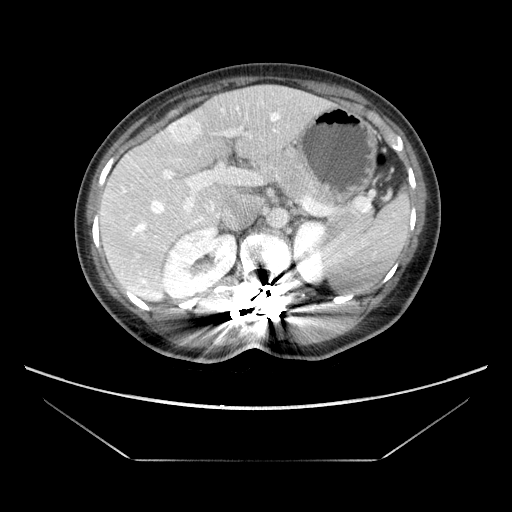
Liver, CT image
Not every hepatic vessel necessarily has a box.
hepatic_vessel:
  - box(152, 201, 163, 212)
  - box(176, 219, 182, 221)
  - box(163, 169, 173, 179)
  - box(225, 131, 234, 134)
  - box(182, 164, 262, 223)
liver_tumor:
  - box(166, 116, 197, 143)